Slice 29/42 | CT slice | 512x512
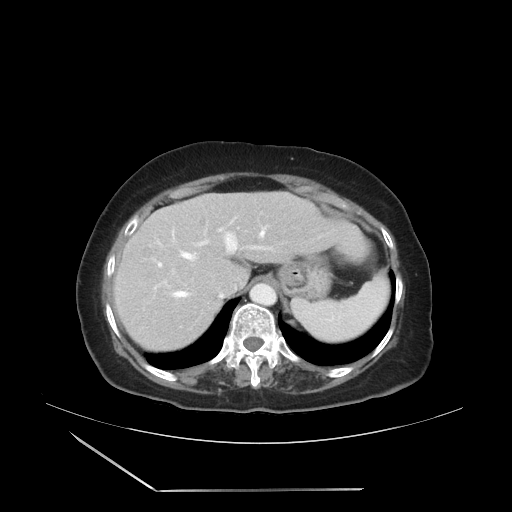 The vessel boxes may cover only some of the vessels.
• hepatic vessel: x1=172, y1=229, x2=175, y2=241; x1=152, y1=258, x2=162, y2=266; x1=205, y1=229, x2=206, y2=233; x1=259, y1=225, x2=267, y2=237; x1=170, y1=291, x2=192, y2=298; x1=230, y1=216, x2=237, y2=222; x1=153, y1=279, x2=170, y2=290; x1=192, y1=239, x2=208, y2=245; x1=248, y1=246, x2=272, y2=249; x1=155, y1=238, x2=162, y2=247; x1=219, y1=228, x2=238, y2=251; x1=219, y1=293, x2=223, y2=297; x1=179, y1=250, x2=196, y2=261